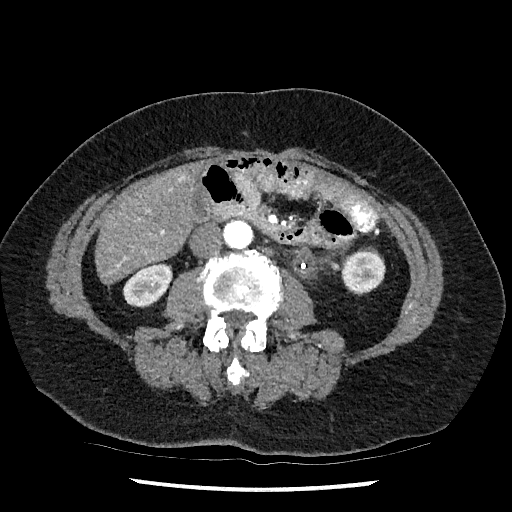

Computed tomography. Abdomen. kidney: <bbox>342, 252, 384, 292</bbox>, <bbox>124, 265, 171, 305</bbox> | liver: <bbox>96, 161, 204, 282</bbox>